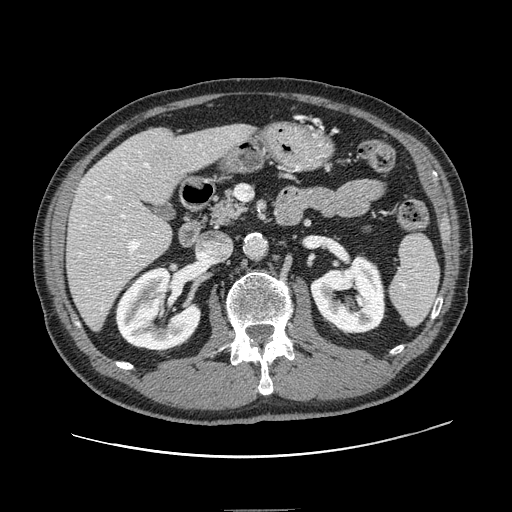 Abdomen; 512x512 px; CT slice
The pancreas is at {"x1": 209, "y1": 188, "x2": 249, "y2": 228}.